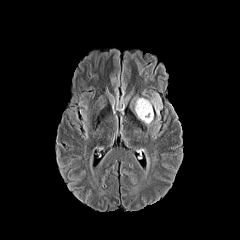
FLAIR magnetic resonance.
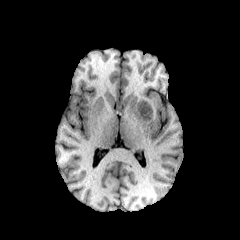
T1-weighted magnetic resonance of the same slice.
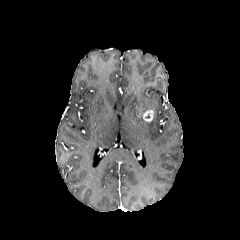
Post-contrast T1-weighted MR.
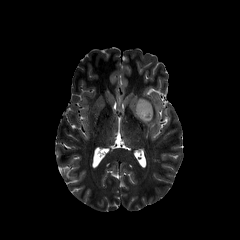
T2-weighted MR.
Brain
non-enhancing tumor core: box=[139, 105, 152, 116] | enhancing tumor: box=[143, 109, 154, 121] | edema: box=[134, 93, 162, 125]